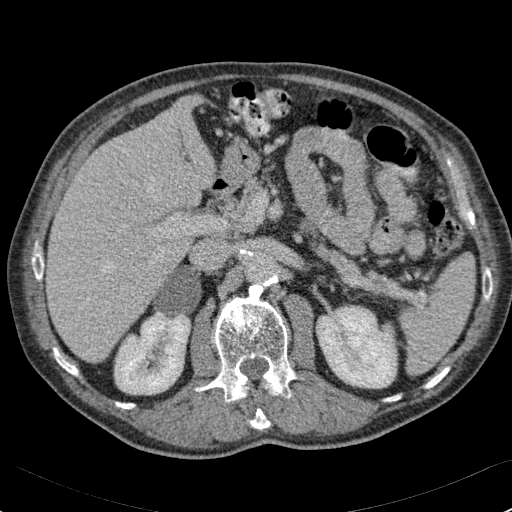 Computed tomography. 512x512.

<segmentation>
  <kidney>[115,312,189,394], [316,306,397,388]</kidney>
  <liver>[175,214,189,233], [47,97,212,362]</liver>
</segmentation>